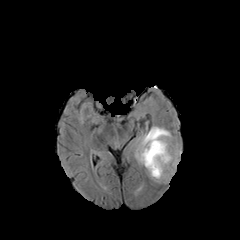
FLAIR MR.
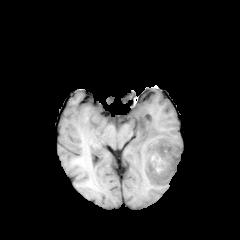
T1-weighted MR image of the same slice.
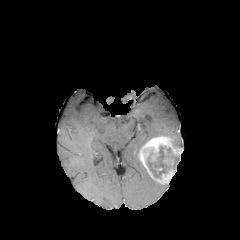
Same slice, post-contrast T1-weighted MR.
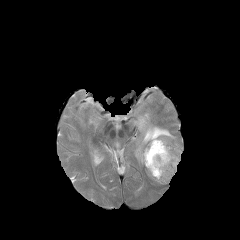
T2-weighted MR image.
The edema appears at [129,121,181,166]. The non-enhancing tumor core is located at [146,145,179,179]. 2 enhancing tumor regions appear at [155,169,176,184], [139,136,182,178].